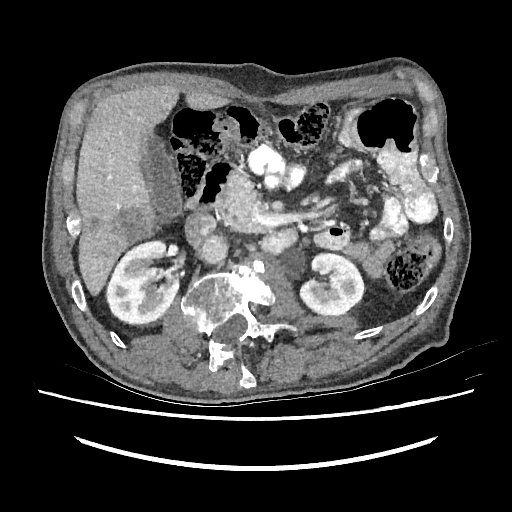
512x512, CT slice
{"kidney": ["box(107, 241, 178, 323)", "box(300, 253, 363, 315)"], "liver_lesion": ["box(83, 207, 150, 243)"], "liver": ["box(186, 91, 230, 109)", "box(76, 86, 178, 240)", "box(79, 228, 130, 295)"]}